FLAIR magnetic resonance.
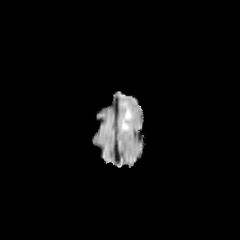
T1-weighted MR.
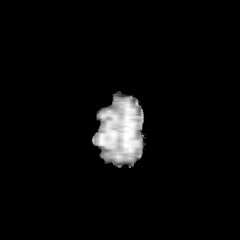
Post-contrast T1-weighted MRI.
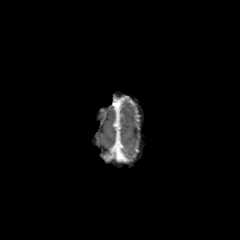
T2-weighted MR image.
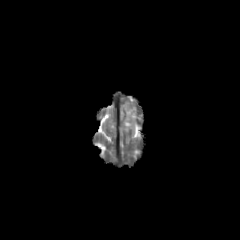
240x240 px. Brain.
{"edema": [{"x1": 121, "y1": 111, "x2": 133, "y2": 128}]}